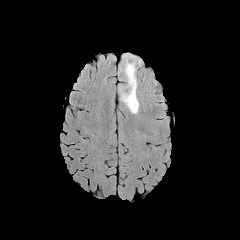
FLAIR MRI.
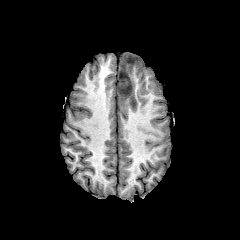
Same slice, T1-weighted magnetic resonance.
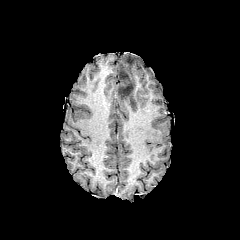
Post-contrast T1-weighted magnetic resonance of the same slice.
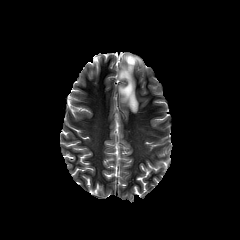
T2-weighted MR.
240x240 px.
* edema: bbox=[118, 56, 141, 113]; bbox=[120, 79, 129, 86]
* non-enhancing tumor core: bbox=[123, 55, 137, 67]; bbox=[119, 80, 135, 106]; bbox=[120, 69, 129, 79]